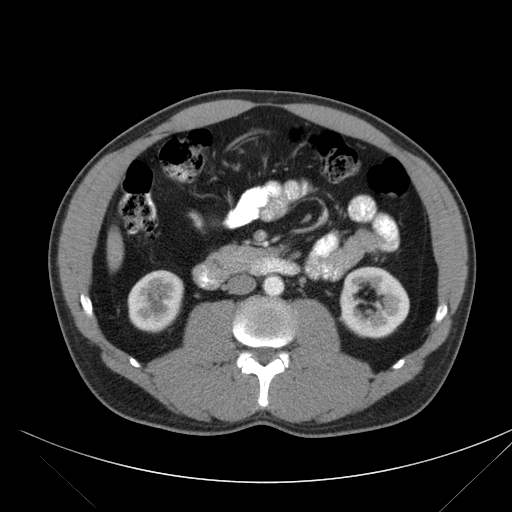
CT | Abdomen
<segmentation>
  <pancreas>211:249:221:262, 223:246:236:262</pancreas>
</segmentation>